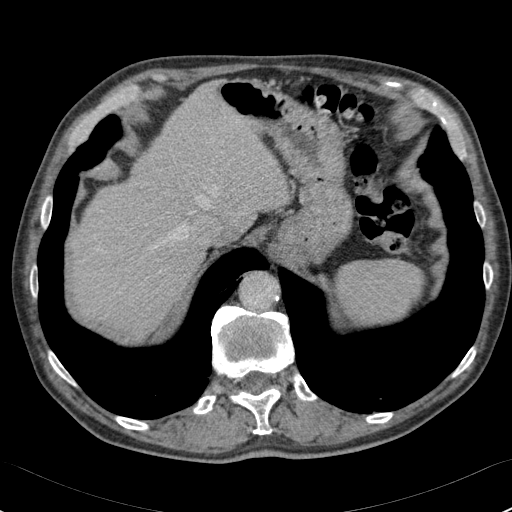 CT scan slice, Image size 512x512

Liver = x1=73, y1=83, x2=287, y2=337.